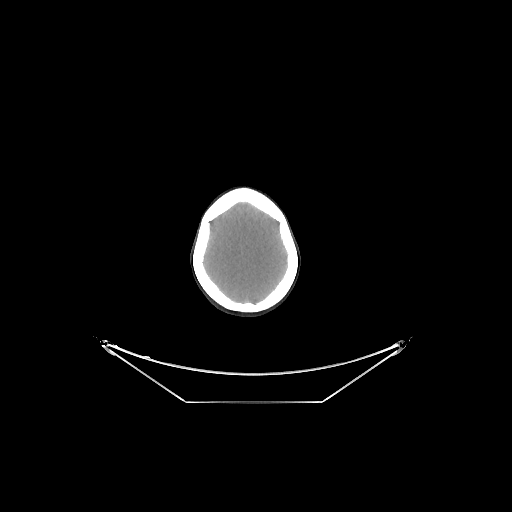
CT, Head
Segmented structures:
• brain: 202 202 287 304